FLAIR MR image.
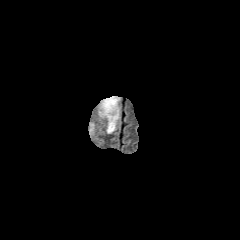
T1-weighted magnetic resonance.
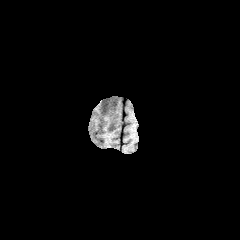
Post-contrast T1-weighted MR.
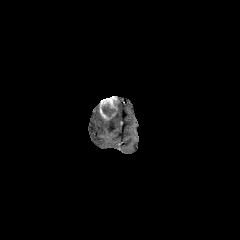
T2-weighted magnetic resonance.
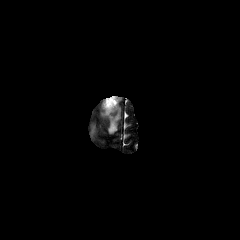
Image size 240x240
Edema = left=89, top=122, right=95, bottom=137; left=106, top=103, right=120, bottom=133.
Enhancing tumor = left=100, top=96, right=117, bottom=118.